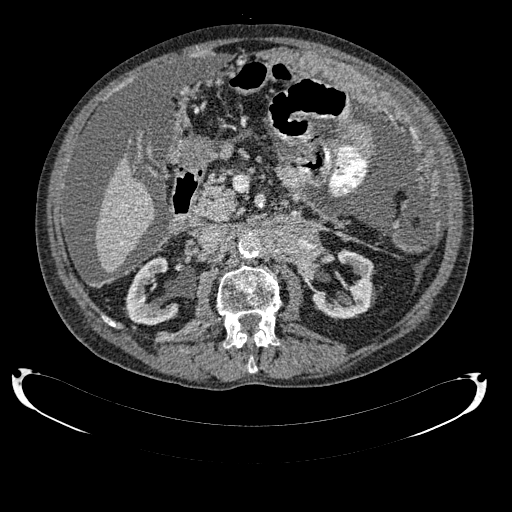 Liver | Computed tomography
Annotated regions:
• liver: [95,154,154,272]
• kidney: [313,250,372,318], [126,257,177,324]